CT image

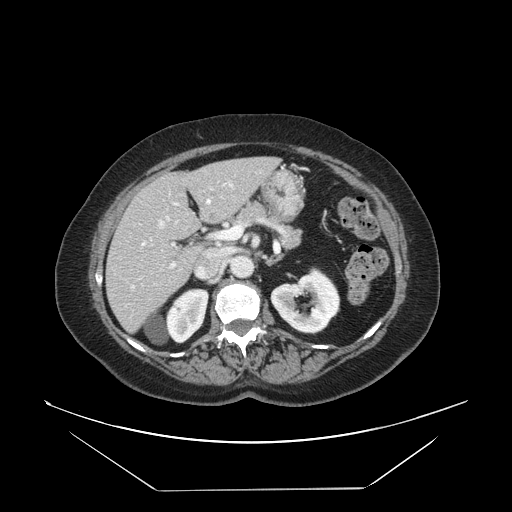

Findings:
- pancreas: (230,200,303,250)